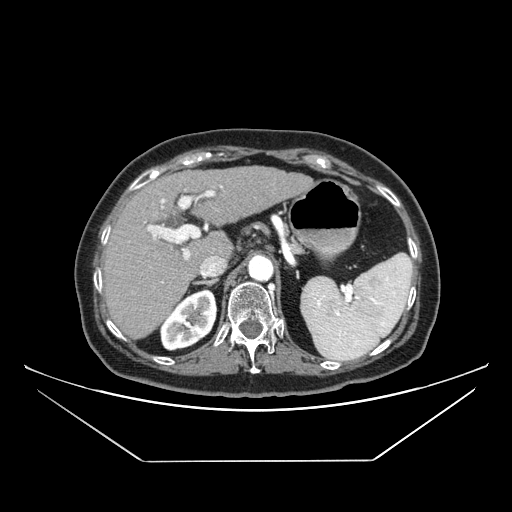

CT
<segmentation>
  <pancreas>box=[282, 223, 307, 253]</pancreas>
</segmentation>